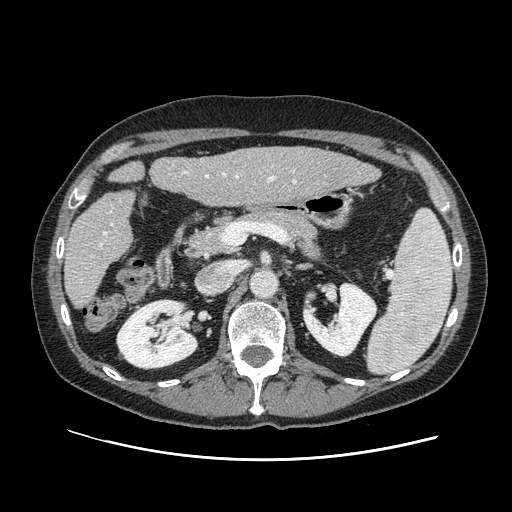 CT, 512x512 px
pancreas: (190,225,232,257), (236,209,316,242)